Slice 143/733; CT scan slice; Image width 388 mm
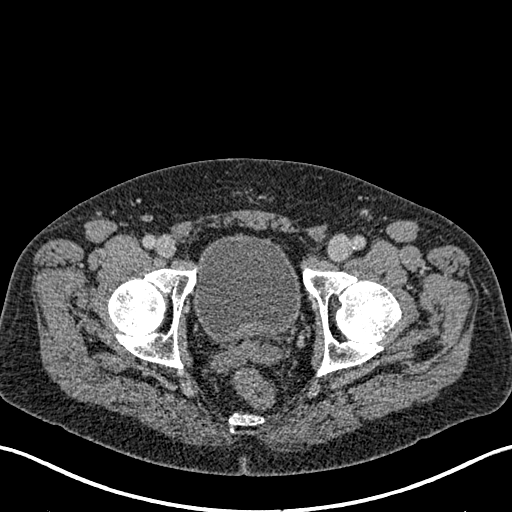
The urinary bladder is at (193,233,300,335).